CT scan slice | Slice 9 of 26 | Field of view 418x418 mm | Liver
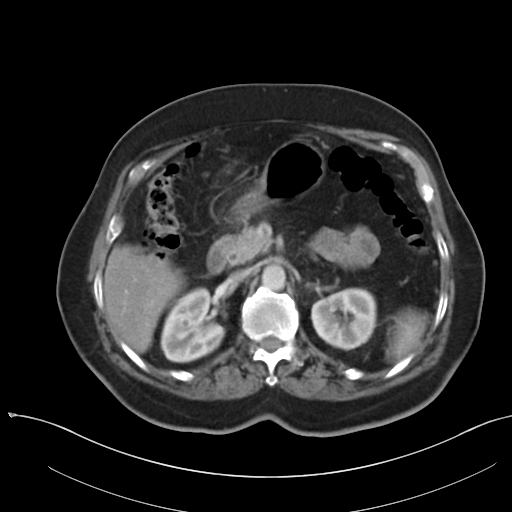
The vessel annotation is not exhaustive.
The hepatic vessel lies within 125 290 127 293.